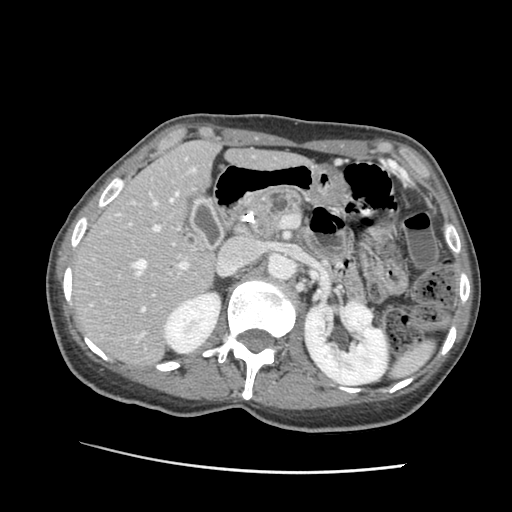 Computed tomography | Image size 512x512

The pancreas is located at 244:189:302:239.